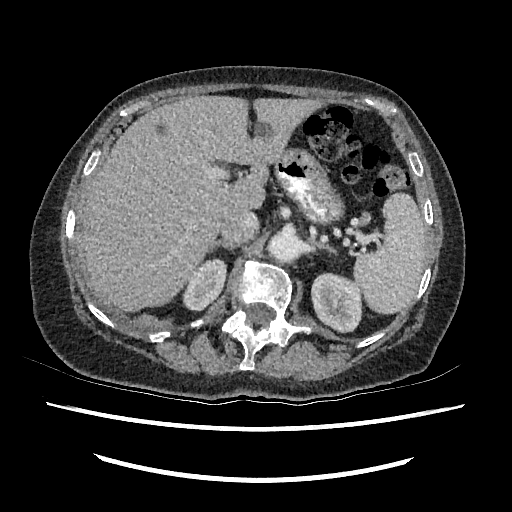

512x512 px. CT scan slice.
Liver: bounding box box=[85, 96, 325, 311].
Kidney: bounding box box=[184, 260, 225, 310]; box=[312, 274, 361, 331].
Focal liver lesion: bounding box box=[255, 122, 271, 136]; box=[155, 123, 165, 132].